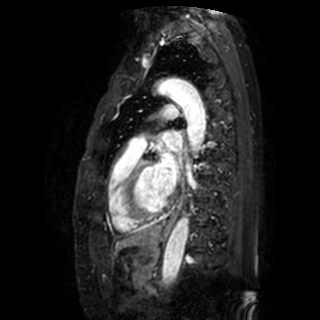 MRI

Left atrium = 157, 145, 176, 190; 163, 132, 181, 151.